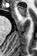

MRI, Hippocampus, Image size 37x56
Anterior hippocampus: region(18, 6, 26, 17).